Slice 43/155. Image width 240 mm. Brain.
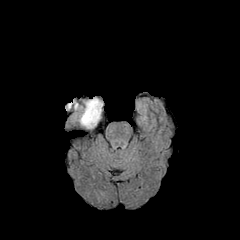
FLAIR MRI.
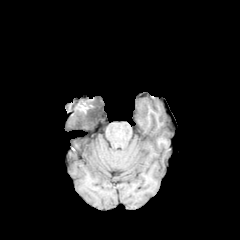
T1-weighted MRI.
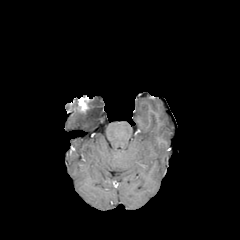
Same slice, post-contrast T1-weighted MR.
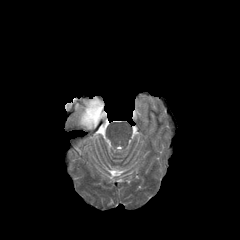
T2-weighted MR.
enhancing_tumor:
  - [81,99,89,109]
edema:
  - [89,98,102,106]
  - [77,112,101,128]
non-enhancing_tumor_core:
  - [75,99,101,119]